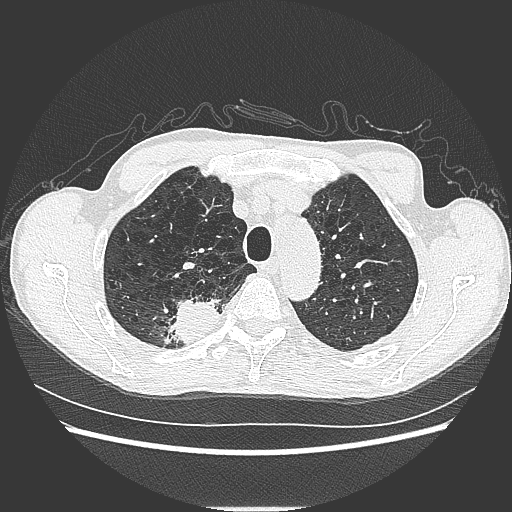 Computed tomography
lung_tumor:
  - <box>155,283,240,348</box>